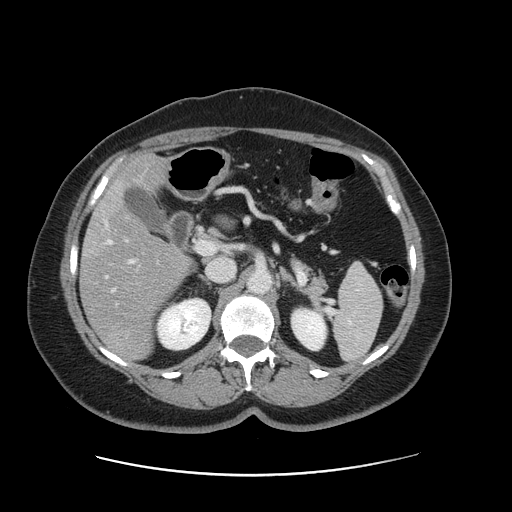

Liver; CT scan slice
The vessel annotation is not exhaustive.
5 hepatic vessel regions are located at x1=107 y1=240 x2=111 y2=243, x1=105 y1=221 x2=107 y2=225, x1=129 y1=259 x2=134 y2=263, x1=112 y1=289 x2=114 y2=291, x1=106 y1=276 x2=107 y2=277.